Brain; 240x240
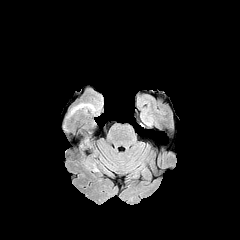
FLAIR MRI.
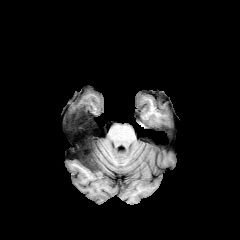
Same slice, T1-weighted MR.
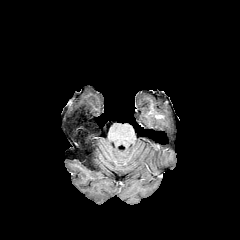
Post-contrast T1-weighted MRI of the same slice.
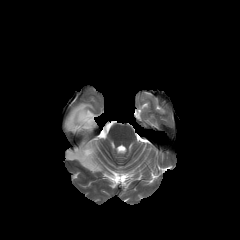
Same slice, T2-weighted MRI.
2 edema regions are located at (left=91, top=161, right=99, bottom=172), (left=67, top=102, right=100, bottom=128). 2 non-enhancing tumor core regions are bounded by (left=76, top=139, right=94, bottom=168), (left=70, top=106, right=91, bottom=126).